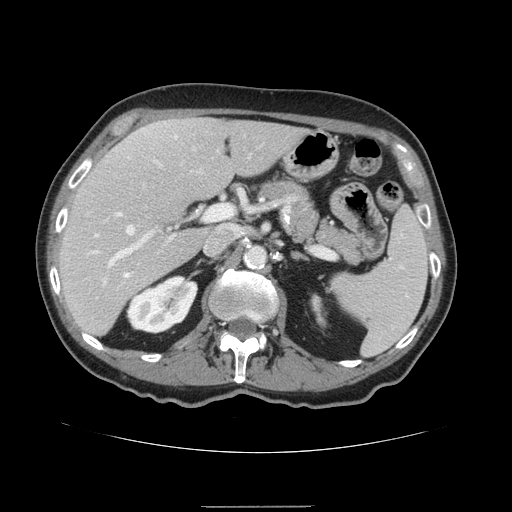
CT image

spleen: (x1=332, y1=207, x2=428, y2=355)